Image size 240x240; Slice 63/155
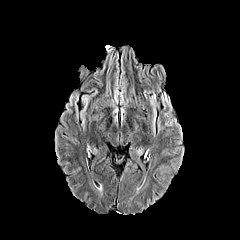
FLAIR MR image.
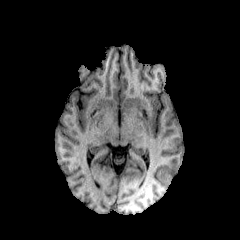
Same slice, T1-weighted magnetic resonance.
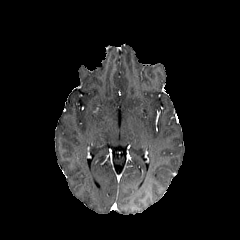
Same slice, post-contrast T1-weighted magnetic resonance.
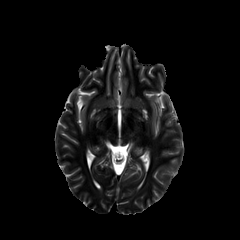
Same slice, T2-weighted MRI.
Edema: bounding box <box>150,95,160,134</box>, <box>158,93,176,134</box>.